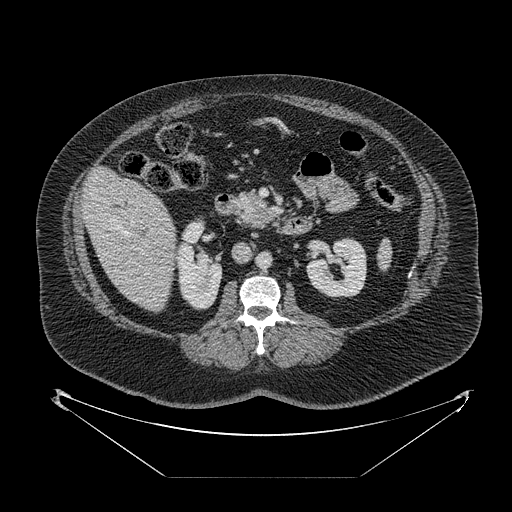
CT image
Annotated regions:
* pancreatic tumor: l=253, t=204, r=272, b=223
* pancreas: l=235, t=192, r=268, b=227